CT slice. Abdomen. 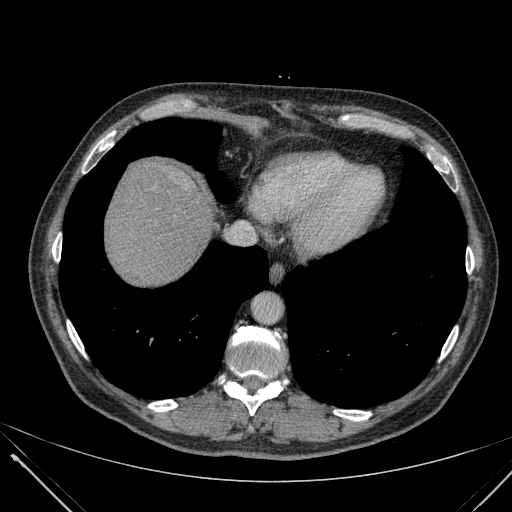

Liver at 105 158 218 285.